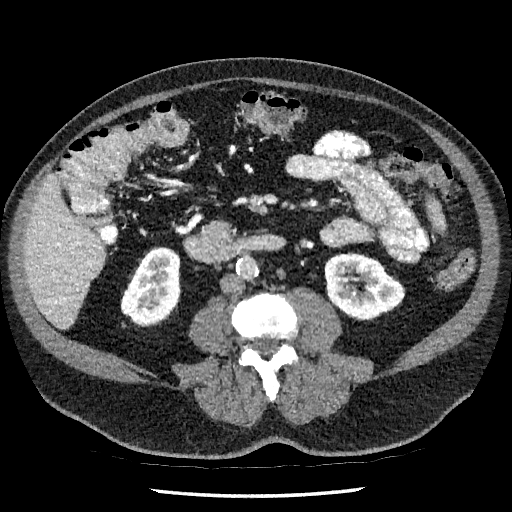
Abdomen. Computed tomography. Segmented structures:
* kidney: 121:250:179:324, 325:254:403:318
* liver: 25:175:104:329